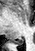

Medial temporal lobe; MRI slice
The posterior hippocampus lies within left=14, top=38, right=23, bottom=44.